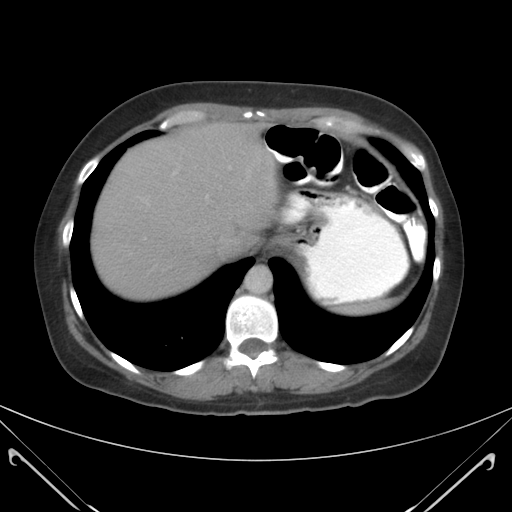 CT image; 512x512; Abdomen

{"spleen": ["[x1=338, y1=303, x2=390, y2=315]"]}